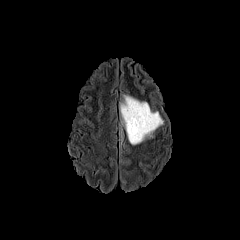
FLAIR magnetic resonance.
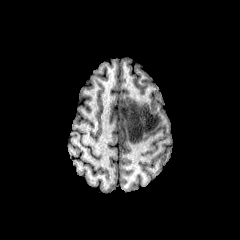
T1-weighted MR image of the same slice.
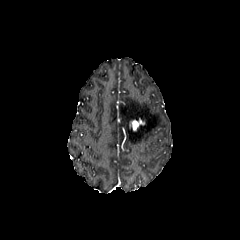
Post-contrast T1-weighted magnetic resonance.
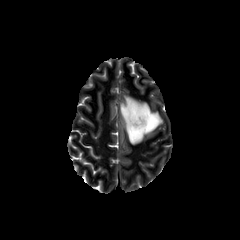
Same slice, T2-weighted MR.
Brain
edema:
  - (x1=120, y1=96, x2=162, y2=144)
enhancing_tumor:
  - (x1=129, y1=118, x2=144, y2=131)